Image size 512x512. CT image. 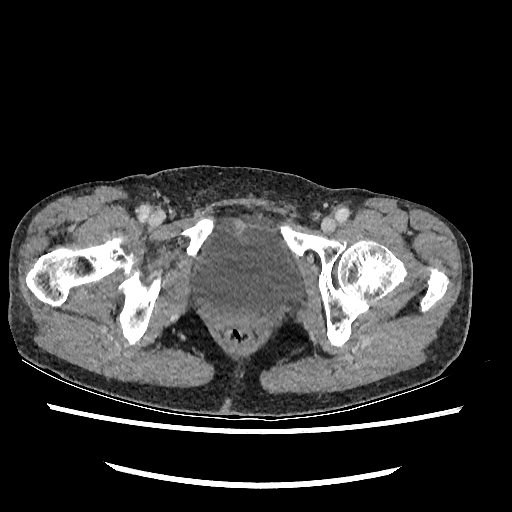

urinary_bladder:
  - 186,212,305,326